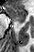 MR. Hippocampus.

The posterior hippocampus is at (19, 21, 24, 23). The anterior hippocampus is located at (7, 6, 26, 21).